Slice 88 of 155, Image width 240 mm
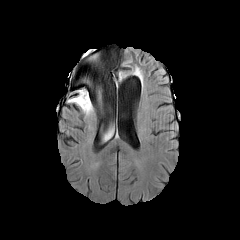
FLAIR MRI.
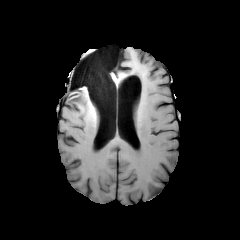
Same slice, T1-weighted MR.
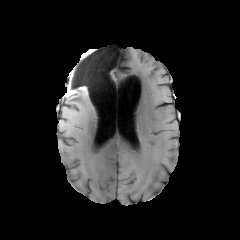
Same slice, post-contrast T1-weighted MRI.
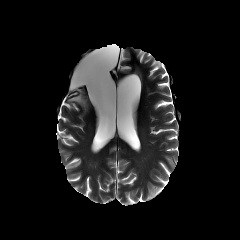
T2-weighted MR image.
Edema = [67, 89, 92, 116].